Image size 512x512 | Computed tomography | Abdomen 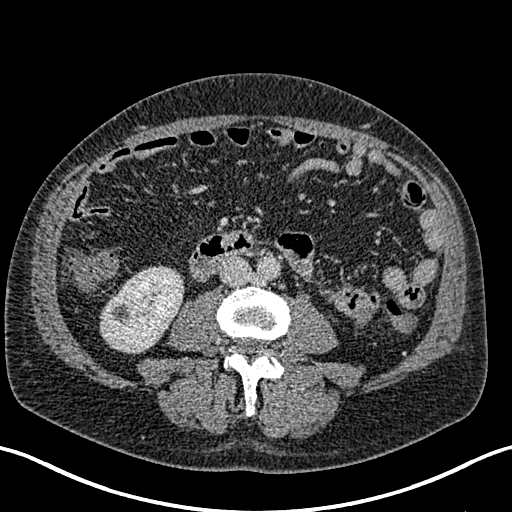 The kidney lies within l=101, t=267, r=182, b=352.